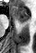 Hippocampus. MRI slice. Annotated regions:
• anterior hippocampus: <bbox>12, 6, 29, 23</bbox>